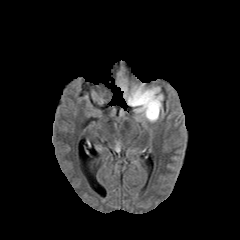
FLAIR magnetic resonance.
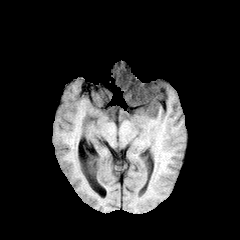
Same slice, T1-weighted MR image.
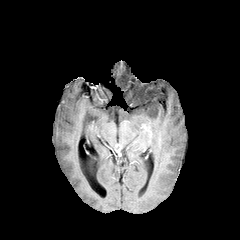
Post-contrast T1-weighted MR image.
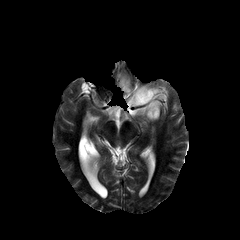
T2-weighted MR.
Brain. Image size 240x240.
Non-enhancing tumor core — bbox(136, 94, 147, 103).
Edema — bbox(117, 70, 164, 122).